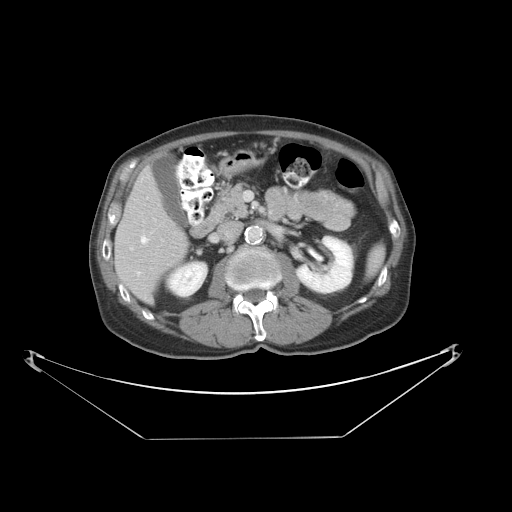
Image size 512x512; Liver; CT slice
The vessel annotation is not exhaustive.
• hepatic vessel: left=142, top=177, right=144, bottom=179; left=141, top=235, right=148, bottom=243; left=136, top=271, right=141, bottom=275